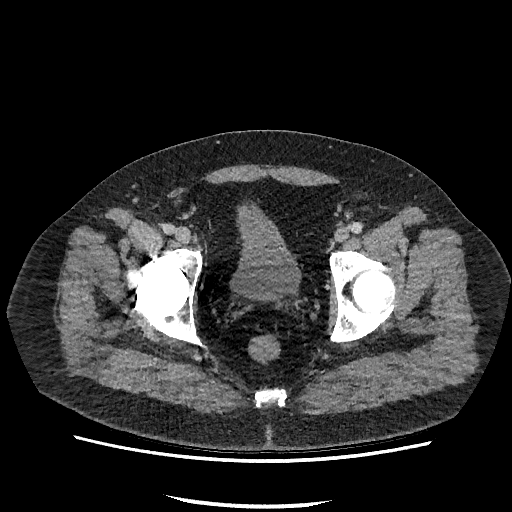 Computed tomography
Urinary bladder: bounding box 230, 200, 301, 302.